Head
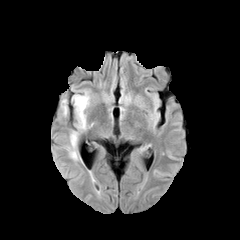
FLAIR MR.
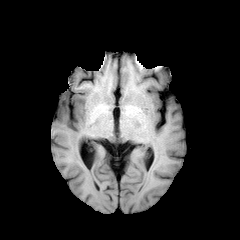
Same slice, T1-weighted MR.
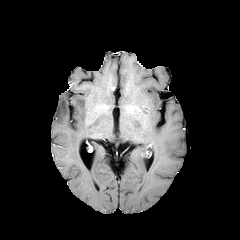
Post-contrast T1-weighted MR image.
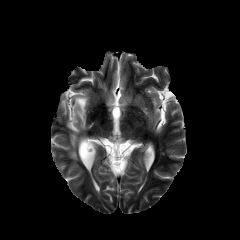
T2-weighted MRI of the same slice.
Edema at l=61, t=99, r=69, b=115; l=66, t=90, r=90, b=160.